FLAIR MR.
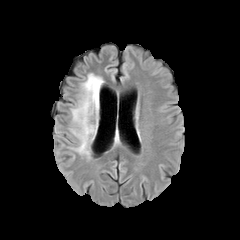
T1-weighted MRI.
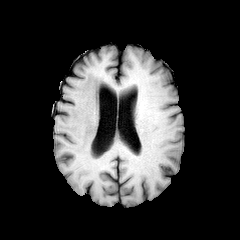
Post-contrast T1-weighted magnetic resonance.
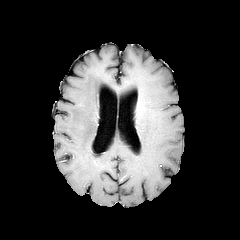
T2-weighted MR image.
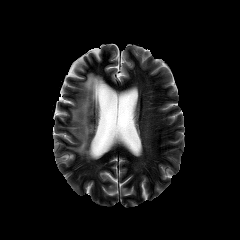
Head
The edema lies within [70,73,104,158].